Abdomen | Image width 390 mm | Computed tomography | Slice 43/44
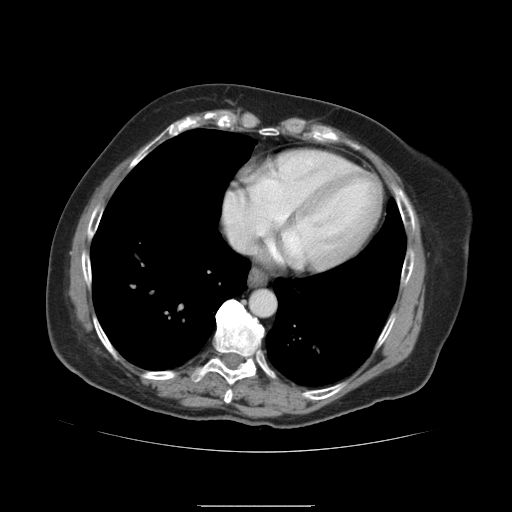 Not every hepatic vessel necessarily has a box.
Hepatic vessel — x1=227, y1=224, x2=255, y2=247.